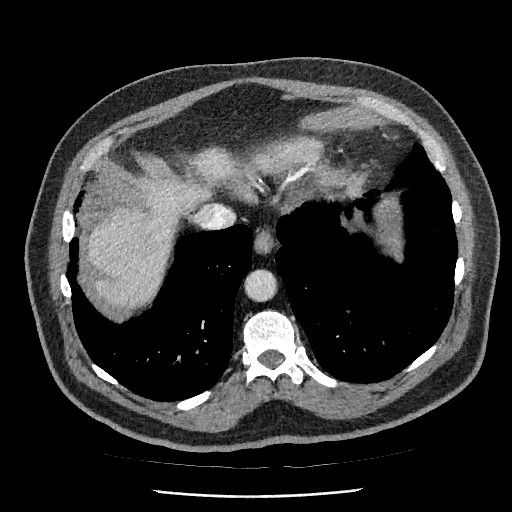
CT
Liver — [88,149,239,305].